FLAIR MR image.
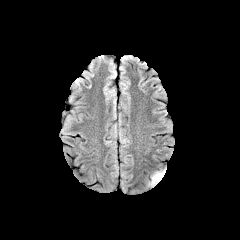
T1-weighted magnetic resonance.
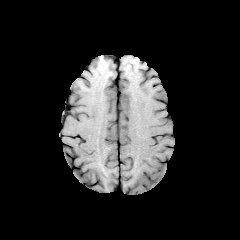
Post-contrast T1-weighted magnetic resonance.
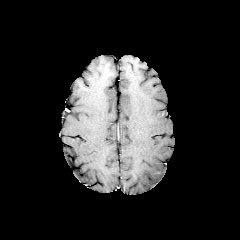
T2-weighted magnetic resonance.
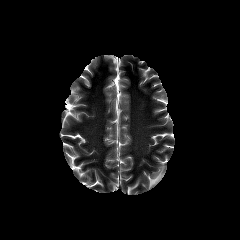
Segmented structures:
• edema: 147 167 166 186